FLAIR MR.
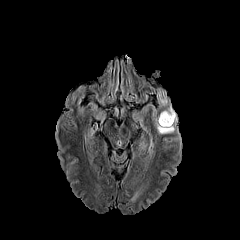
T1-weighted MR.
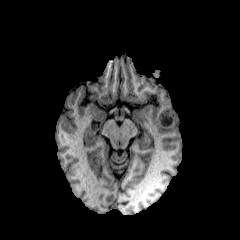
Post-contrast T1-weighted MR.
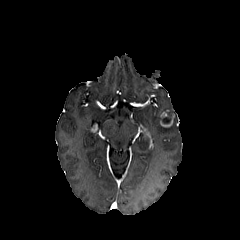
T2-weighted MRI.
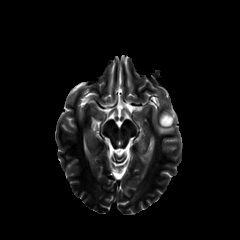
Edema: bounding box <box>138,141,152,154</box>, <box>140,90,180,136</box>.
Enhancing tumor: bounding box <box>159,110,175,127</box>.